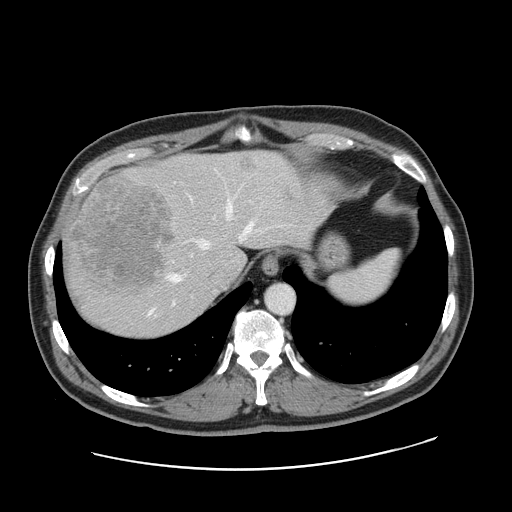 CT scan slice; Liver; Image size 512x512
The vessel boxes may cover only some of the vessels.
Liver tumor at [70, 179, 173, 289], [243, 157, 253, 169].
Hepatic vessel at [233, 194, 236, 197], [213, 216, 215, 217], [190, 253, 192, 255], [242, 253, 245, 261], [149, 308, 155, 316], [282, 224, 289, 226], [189, 238, 194, 240], [239, 223, 254, 241], [226, 198, 233, 218], [259, 228, 265, 230], [198, 239, 209, 247], [253, 238, 304, 246], [172, 302, 174, 304].